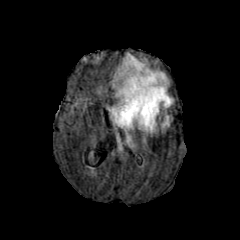
FLAIR MR image.
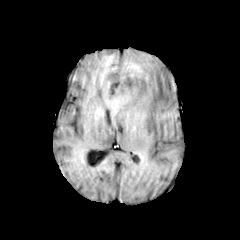
T1-weighted MR.
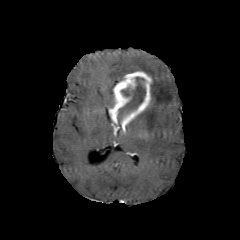
Same slice, post-contrast T1-weighted magnetic resonance.
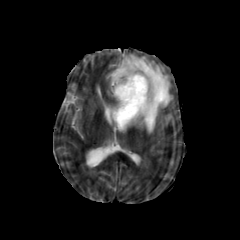
T2-weighted magnetic resonance.
Brain, Image size 240x240
Edema = region(111, 52, 173, 133); region(161, 115, 169, 127).
Non-enhancing tumor core = region(117, 77, 145, 124).
Enhancing tumor = region(109, 70, 152, 126).